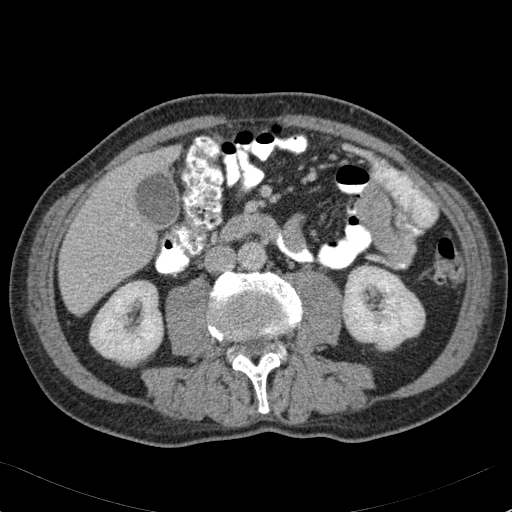
Computed tomography; 512x512 px; Liver

liver: 59,149,175,312 | kidney: 90,281,162,361; 343,266,424,349